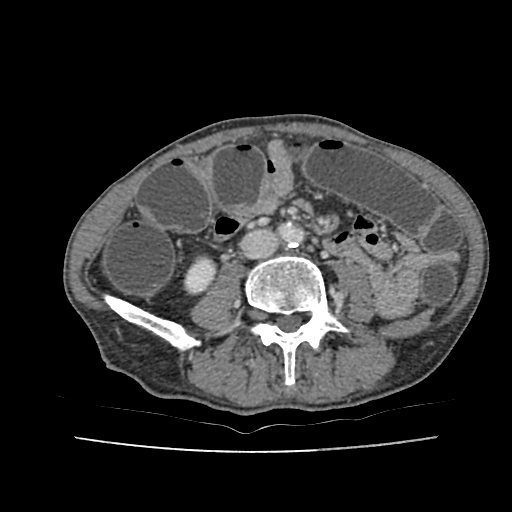
Computed tomography. Abdomen. Kidney: bounding box left=186, top=261, right=213, bottom=291.